CT slice.

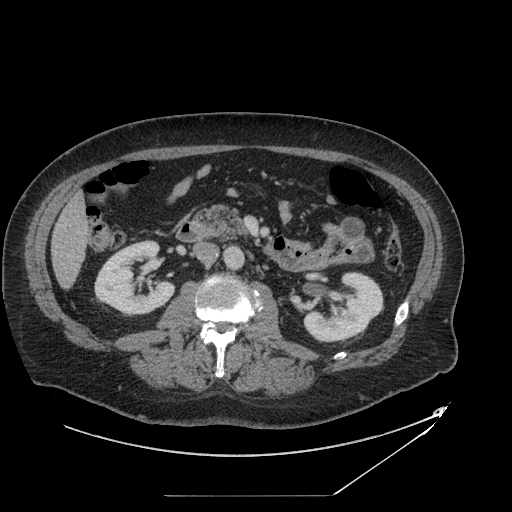 pancreas: (left=194, top=205, right=247, bottom=239)